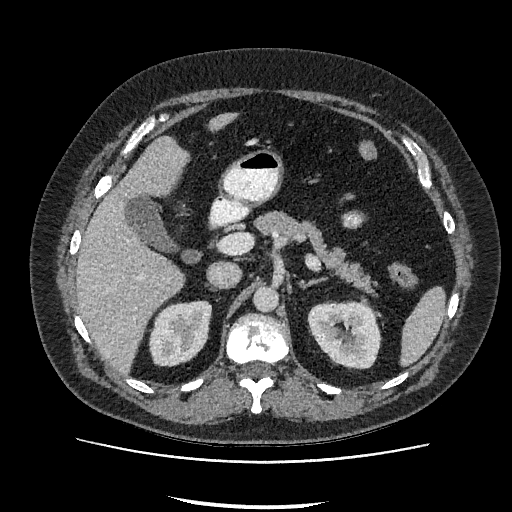 CT slice
liver: box=[77, 136, 188, 374]; box=[211, 113, 236, 130] | kidney: box=[150, 302, 210, 365]; box=[309, 303, 379, 367]